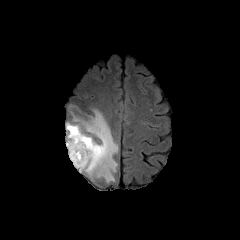
FLAIR MR image.
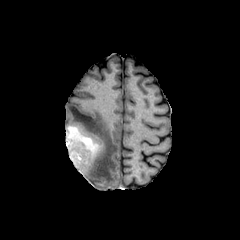
T1-weighted MR.
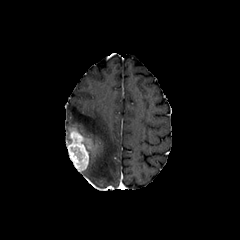
Same slice, post-contrast T1-weighted MR.
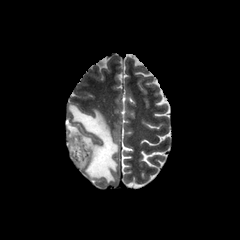
T2-weighted magnetic resonance.
Head
Segmented structures:
• edema: (left=69, top=105, right=117, bottom=182)
• enhancing tumor: (left=68, top=132, right=89, bottom=170)
• non-enhancing tumor core: (left=70, top=146, right=82, bottom=161), (left=66, top=126, right=79, bottom=146), (left=81, top=137, right=102, bottom=159)